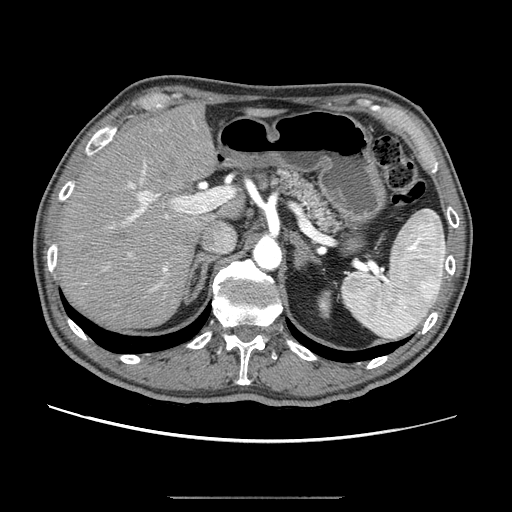
512x512, Abdomen, CT image
<segmentation>
  <pancreas>(271, 170, 342, 233)</pancreas>
</segmentation>